Field of view 347x347 mm. Slice 45 of 154. CT slice. 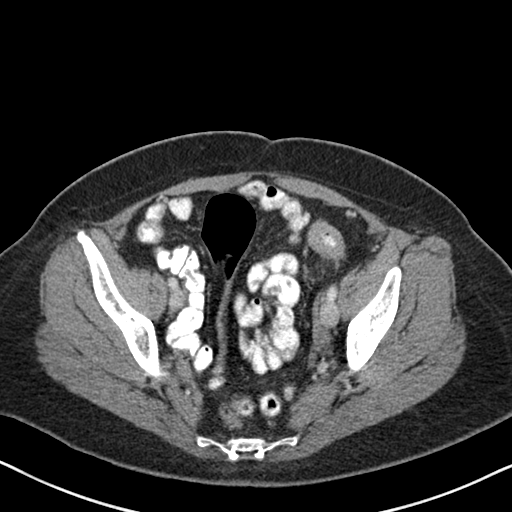 Colon tumor at [310,223,344,258].